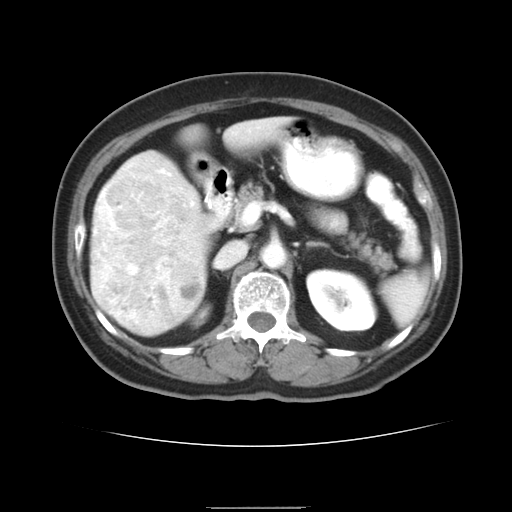 CT. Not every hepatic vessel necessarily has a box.
liver tumor: rect(92, 152, 204, 334)